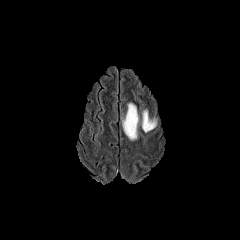
FLAIR MR image.
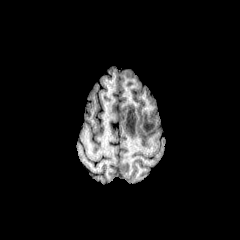
T1-weighted MR image.
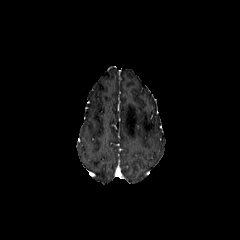
Same slice, post-contrast T1-weighted MR image.
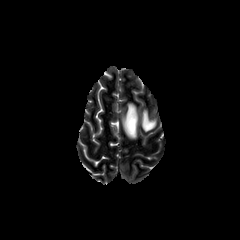
Same slice, T2-weighted MR.
Brain, 240x240
{"edema": ["141, 110, 155, 132", "122, 103, 138, 140"]}